Slice 400 of 751, CT image, 512x512

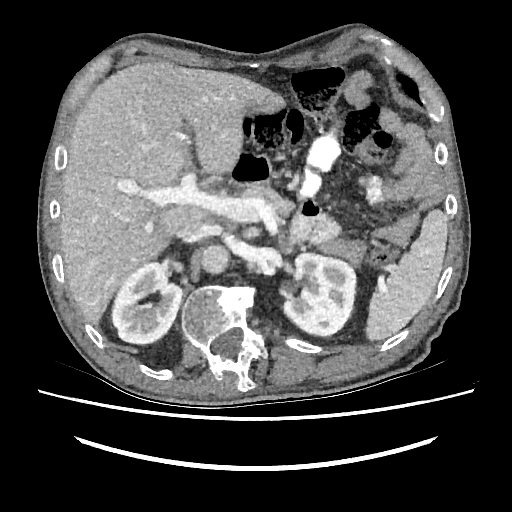

Segmented structures:
* liver: [62,62,284,323]
* kidney: [284,253,355,335], [112,263,182,343]